Computed tomography; Abdomen
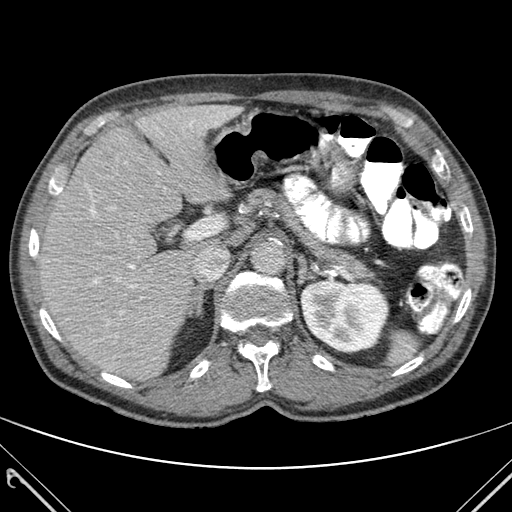 Bone — {"x1": 29, "y1": 228, "x2": 38, "y2": 256}, {"x1": 313, "y1": 355, "x2": 332, "y2": 369}, {"x1": 221, "y1": 272, "x2": 291, "y2": 331}, {"x1": 455, "y1": 289, "x2": 470, "y2": 321}, {"x1": 102, "y1": 373, "x2": 131, "y2": 387}, {"x1": 40, "y1": 309, "x2": 60, "y2": 339}, {"x1": 190, "y1": 361, "x2": 208, "y2": 377}, {"x1": 461, "y1": 207, "x2": 472, "y2": 231}, {"x1": 48, "y1": 175, "x2": 62, "y2": 198}, {"x1": 393, "y1": 357, "x2": 422, "y2": 375}, {"x1": 239, "y1": 341, "x2": 278, "y2": 391}, {"x1": 434, "y1": 152, "x2": 447, "y2": 175}.
Kidney — {"x1": 301, "y1": 280, "x2": 386, "y2": 350}.
Liver — {"x1": 203, "y1": 240, "x2": 221, "y2": 247}, {"x1": 40, "y1": 105, "x2": 242, "y2": 380}.